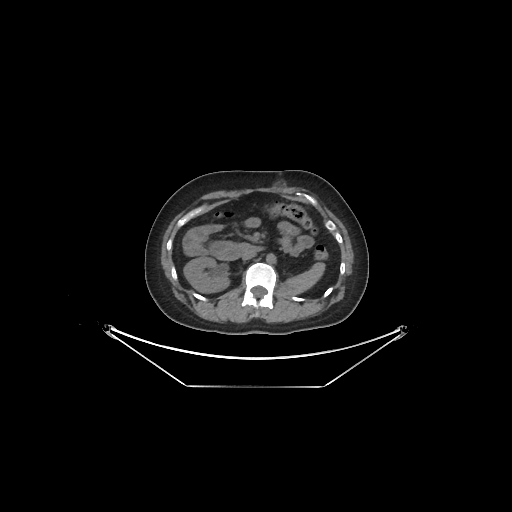 Abdomen. 512x512. CT scan slice.

The kidney appears at 185:257:228:292.